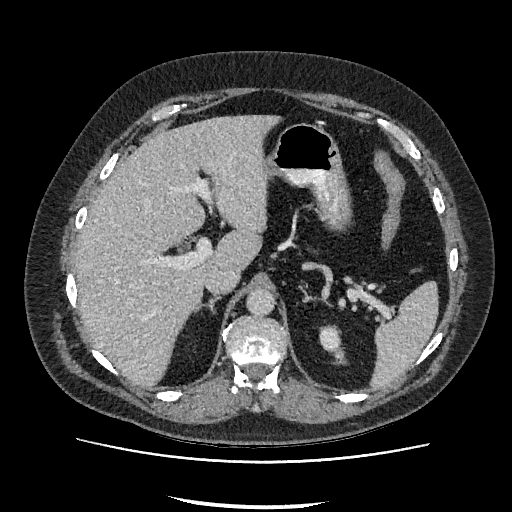
CT

Liver: bbox=[75, 115, 281, 385].
Kidney: bbox=[320, 329, 338, 348].